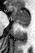

35x53 | Magnetic resonance | Hippocampus

- anterior hippocampus: <box>10,6,29,23</box>
- posterior hippocampus: <box>19,24,28,27</box>